FLAIR MR.
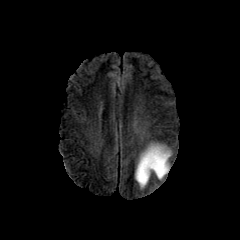
T1-weighted MR.
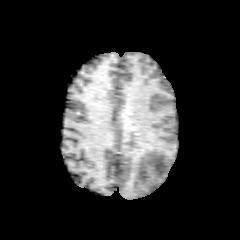
Post-contrast T1-weighted magnetic resonance.
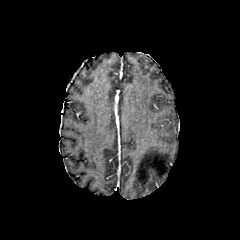
T2-weighted magnetic resonance.
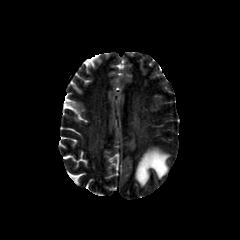
240x240
{
  "edema": [
    "(135, 145, 170, 187)"
  ]
}